Lower abdomen | CT image | Slice 120 of 896 | Field of view 437 mm wide, 0.80 mm slice spacing
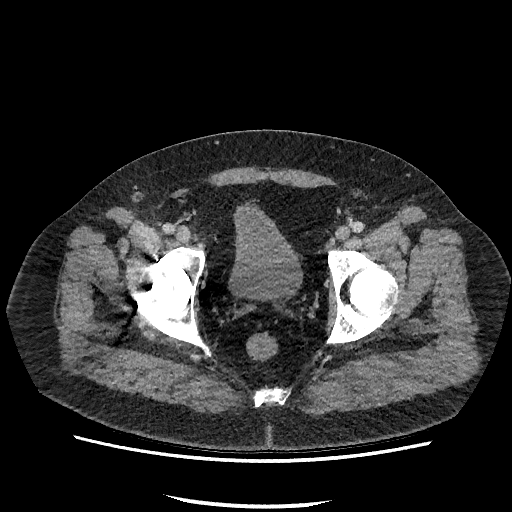 The urinary bladder is bounded by [228,201,302,302].